FLAIR MRI.
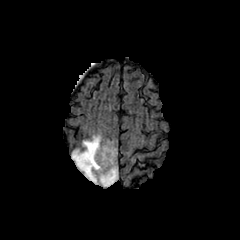
T1-weighted MRI.
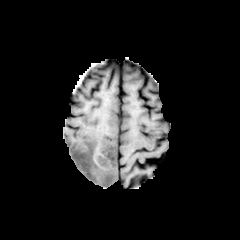
Post-contrast T1-weighted MRI.
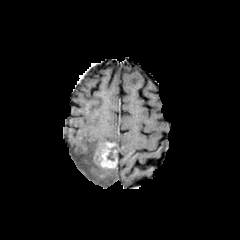
T2-weighted MRI.
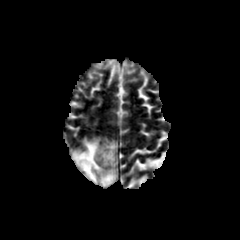
Head
enhancing_tumor:
  - 95 141 117 174
edema:
  - 71 135 118 186